240x240, Brain
FLAIR MRI.
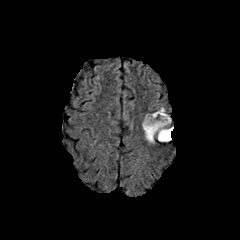
T1-weighted MRI.
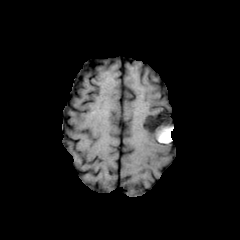
Post-contrast T1-weighted magnetic resonance.
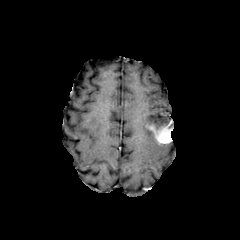
T2-weighted MR image.
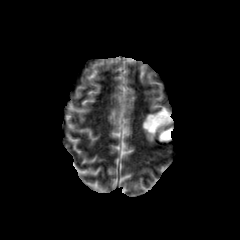
non-enhancing tumor core: <box>144,108,170,131</box> | edema: <box>142,107,162,143</box> | enhancing tumor: <box>145,122,171,141</box>